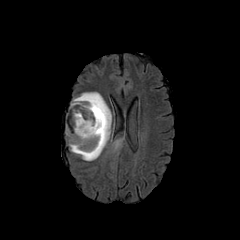
FLAIR MR.
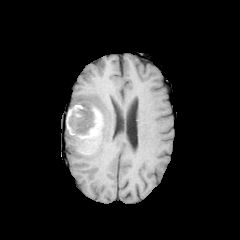
Same slice, T1-weighted MRI.
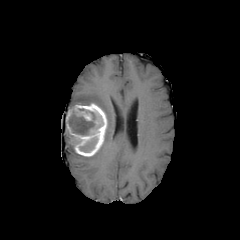
Post-contrast T1-weighted MRI of the same slice.
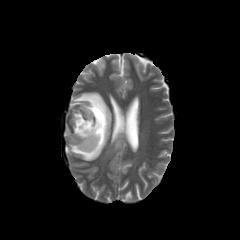
T2-weighted MRI of the same slice.
Head
Findings:
- edema: l=68, t=92, r=111, b=161
- enhancing tumor: l=65, t=103, r=107, b=156
- non-enhancing tumor core: l=81, t=138, r=96, b=150; l=92, t=112, r=102, b=126; l=69, t=113, r=96, b=134